Abdomen | 512x512 | CT scan slice
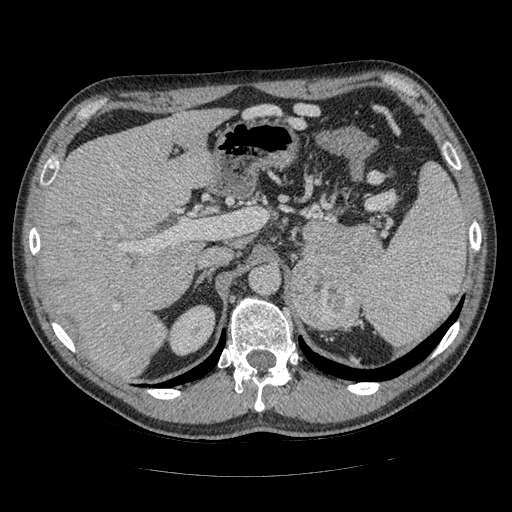

The pancreas is bounded by x1=304 y1=220 x2=379 y2=280. The pancreatic tumor is at x1=291 y1=254 x2=364 y2=329.